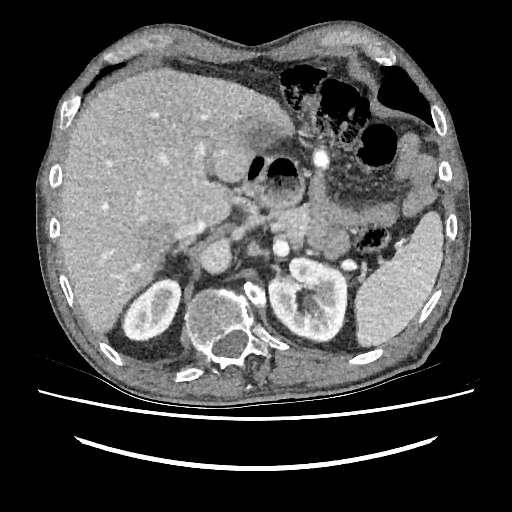

512x512 px, CT image
liver:
  - (60,68,294,332)
kidney:
  - (124,280,180,339)
  - (269,258,346,340)
focal_liver_lesion:
  - (142,223,169,256)
  - (243,120,282,153)